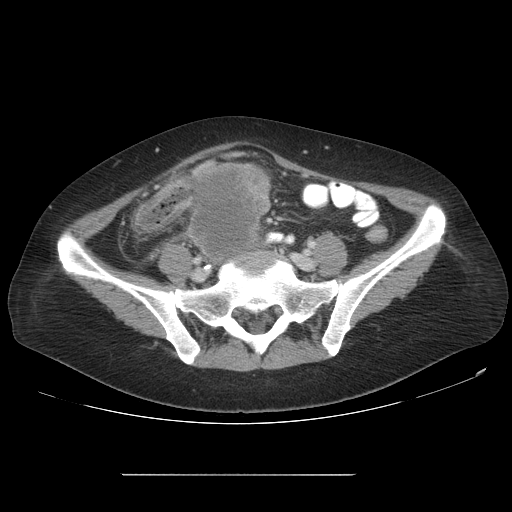
CT slice. 512x512. Colon tumor — l=155, t=162, r=270, b=260.